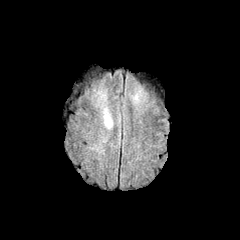
FLAIR MR image.
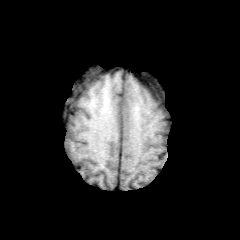
T1-weighted MRI.
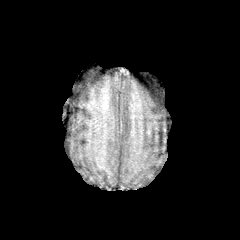
Same slice, post-contrast T1-weighted MR image.
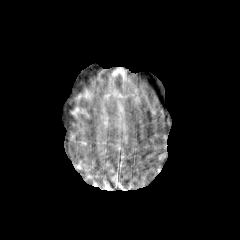
T2-weighted MRI.
Edema at bbox=[104, 114, 112, 128].